Slice 94/155
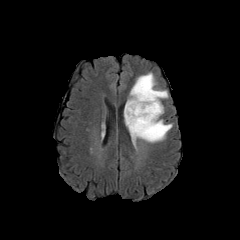
FLAIR magnetic resonance.
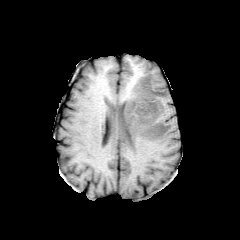
T1-weighted MRI of the same slice.
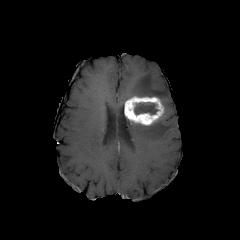
Same slice, post-contrast T1-weighted MRI.
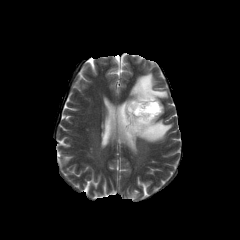
T2-weighted magnetic resonance.
The enhancing tumor lies within (124,95,164,125). 2 edema regions are located at (124,118,172,147), (130,73,168,99). The non-enhancing tumor core is at (134,103,157,114).